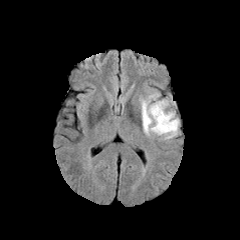
FLAIR MR image.
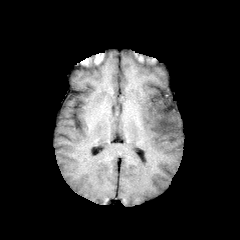
T1-weighted MR image.
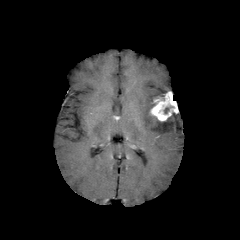
Post-contrast T1-weighted magnetic resonance of the same slice.
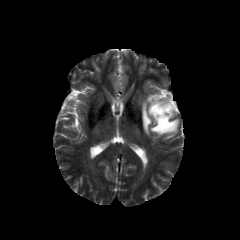
T2-weighted MR.
Head. 240x240 px.
edema: [x1=140, y1=92, x2=179, y2=139] | enhancing tumor: [x1=149, y1=92, x2=178, y2=122]